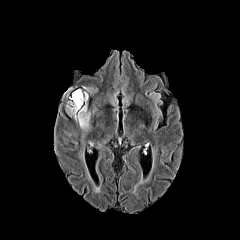
FLAIR MRI.
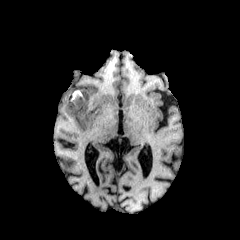
Same slice, T1-weighted magnetic resonance.
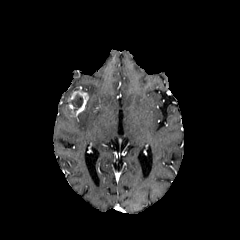
Post-contrast T1-weighted MRI.
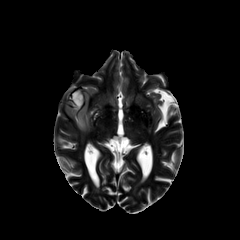
T2-weighted MR image.
Annotated regions:
- non-enhancing tumor core: <box>71,92,82,107</box>
- enhancing tumor: <box>65,89,89,117</box>
- edema: <box>81,86,97,94</box>, <box>63,87,72,98</box>, <box>67,104,90,136</box>